Slice 40/155 | Head
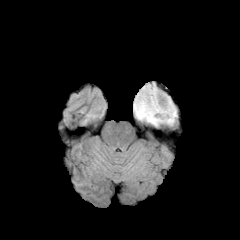
FLAIR MR.
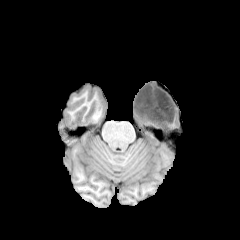
T1-weighted MR.
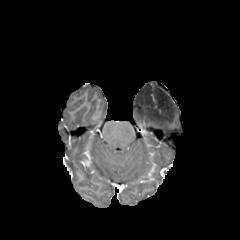
Post-contrast T1-weighted MR.
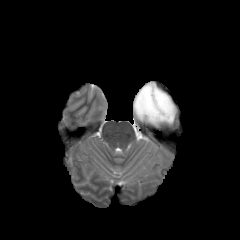
Same slice, T2-weighted magnetic resonance.
Annotated regions:
* edema: <box>133,104,177,126</box>
* non-enhancing tumor core: <box>134,84,174,123</box>